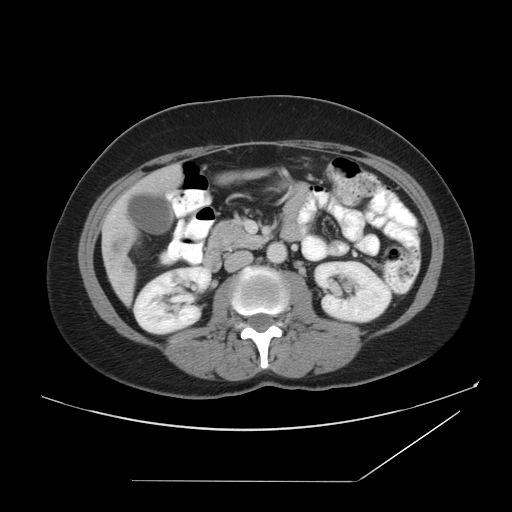

CT; Abdomen

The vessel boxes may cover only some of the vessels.
{"liver_tumor": ["109 237 131 258"], "hepatic_vessel": ["108 215 114 219", "118 201 122 205", "123 196 126 198", "112 209 115 210"]}